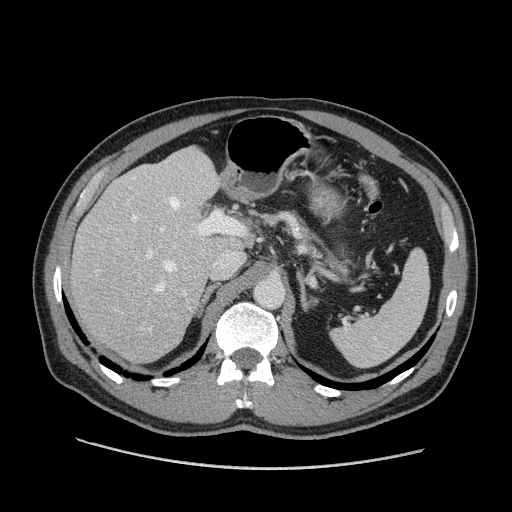 CT scan slice | 512x512 px
Pancreas: bounding box (x1=292, y1=212, x2=355, y2=275).